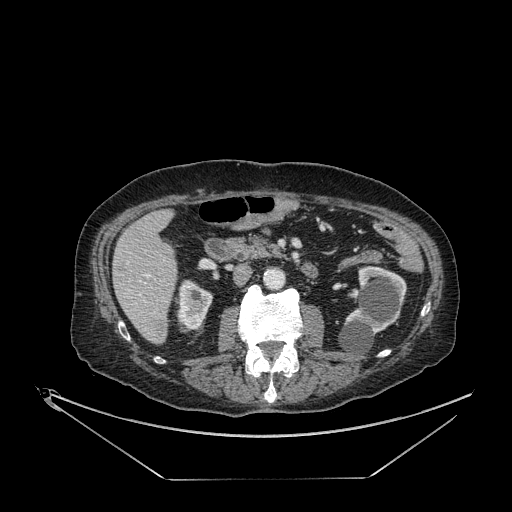 CT scan slice; Abdomen
- liver: x1=113 y1=210 x2=176 y2=344
- hepatic lesion: x1=155 y1=318 x2=164 y2=332
- kidney: x1=359 y1=266 x2=406 y2=302, x1=178 y1=281 x2=212 y2=328, x1=346 y1=308 x2=399 y2=333